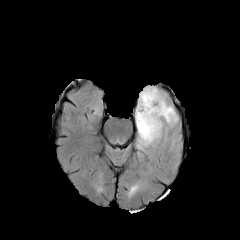
FLAIR MR image.
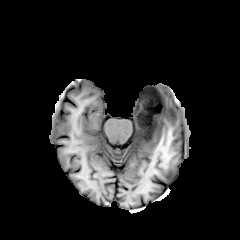
T1-weighted MRI of the same slice.
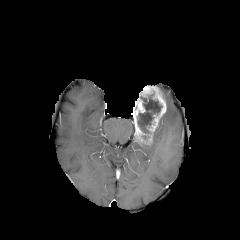
Post-contrast T1-weighted MR of the same slice.
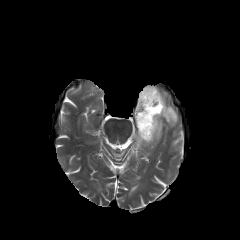
T2-weighted MR of the same slice.
Brain.
The non-enhancing tumor core lies within <bbox>137, 97, 161, 133</bbox>. The enhancing tumor appears at <bbox>135, 85, 166, 142</bbox>. 3 edema regions are located at <bbox>162, 99, 178, 126</bbox>, <bbox>136, 141, 148, 148</bbox>, <bbox>152, 120, 163, 143</bbox>.